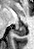

MRI slice

Posterior hippocampus: 13, 27, 25, 36.